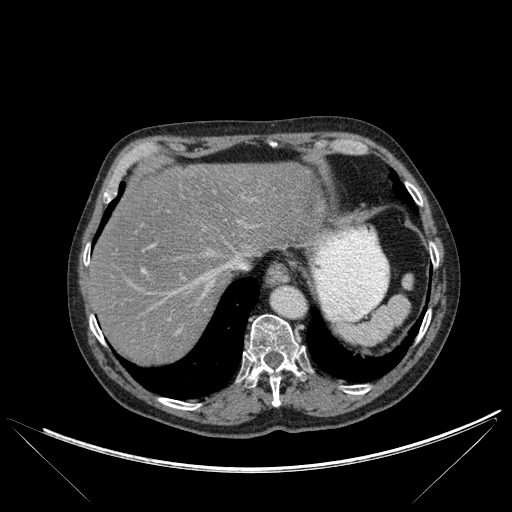
Liver, CT, 512x512
lung:
  - x1=119 y1=278 x2=258 y2=398
  - x1=306 y1=310 x2=423 y2=381
  - x1=390 y1=171 x2=415 y2=211
  - x1=96 y1=184 x2=124 y2=237
liver:
  - x1=89 y1=162 x2=319 y2=365
bone:
  - x1=158 y1=398 x2=198 y2=410
  - x1=89 y1=315 x2=104 y2=343
  - x1=243 y1=314 x2=305 y2=405
  - x1=406 y1=182 x2=422 y2=204
  - x1=418 y1=310 x2=430 y2=339
  - x1=430 y1=243 x2=438 y2=265
  - x1=342 y1=385 x2=369 y2=394
  - x1=83 y1=245 x2=89 y2=265